FLAIR MRI.
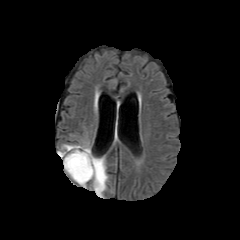
T1-weighted magnetic resonance.
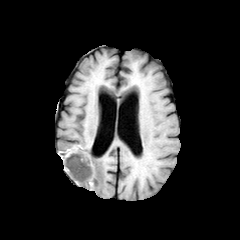
Post-contrast T1-weighted magnetic resonance.
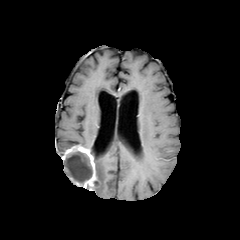
T2-weighted MR.
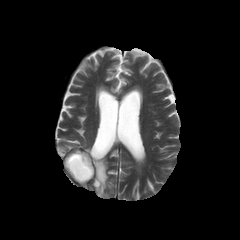
Brain | 240x240
Enhancing tumor — left=62, top=146, right=96, bottom=186.
Edema — left=57, top=144, right=75, bottom=155; left=87, top=156, right=108, bottom=195.
Non-enhancing tumor core — left=64, top=150, right=92, bottom=184.